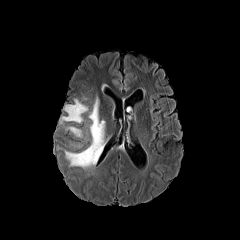
FLAIR MR image.
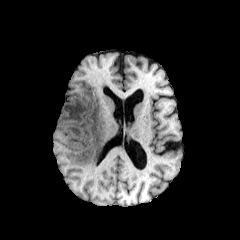
T1-weighted MRI.
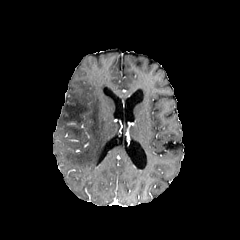
Post-contrast T1-weighted magnetic resonance of the same slice.
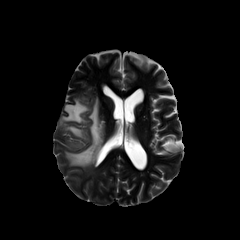
T2-weighted MR image.
240x240.
3 edema regions appear at x1=69, y1=127, x2=81, y2=136; x1=59, y1=99, x2=88, y2=123; x1=65, y1=98, x2=105, y2=169.